CT slice, 512x512 px, Liver
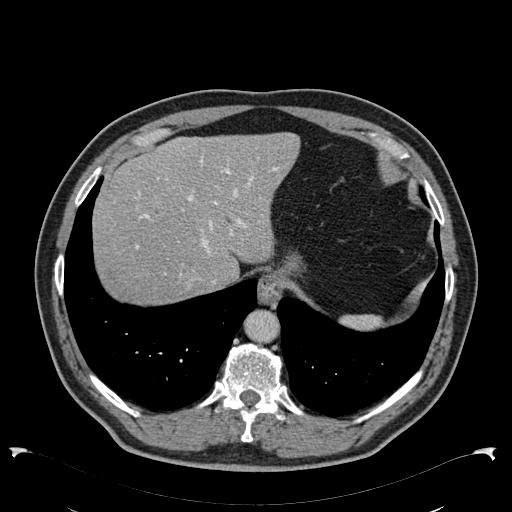 {"liver": ["(93, 133, 299, 303)"]}